FLAIR MR image.
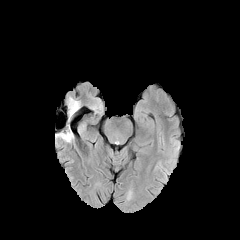
T1-weighted magnetic resonance.
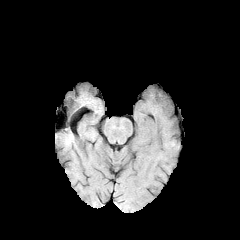
Post-contrast T1-weighted MR.
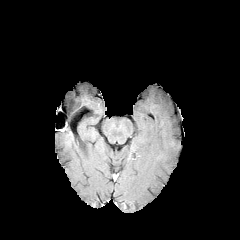
T2-weighted MR.
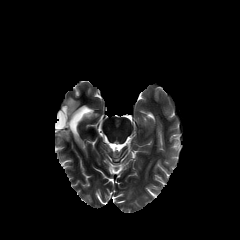
2 edema regions are bounded by <bbox>67, 97, 80, 121</bbox>, <bbox>57, 128, 72, 140</bbox>.